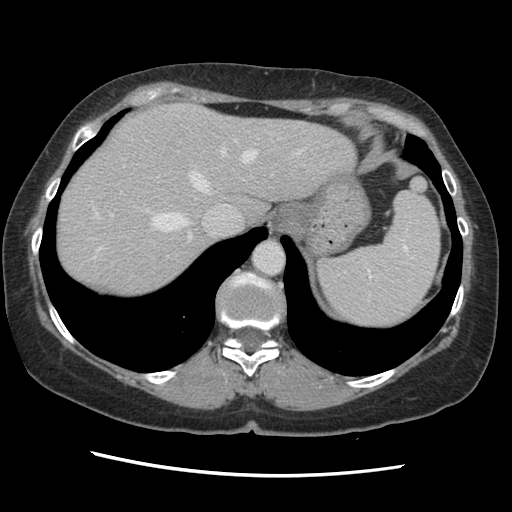
CT slice. Liver.

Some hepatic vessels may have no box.
11 hepatic vessel regions are bounded by [x1=152, y1=212, x2=187, y2=230], [x1=96, y1=248, x2=101, y2=251], [x1=235, y1=140, x2=236, y2=141], [x1=242, y1=150, x2=256, y2=162], [x1=294, y1=150, x2=302, y2=153], [x1=221, y1=148, x2=225, y2=155], [x1=93, y1=207, x2=98, y2=217], [x1=110, y1=213, x2=112, y2=215], [x1=188, y1=231, x2=191, y2=239], [x1=271, y1=173, x2=272, y2=175], [x1=190, y1=171, x2=208, y2=191].